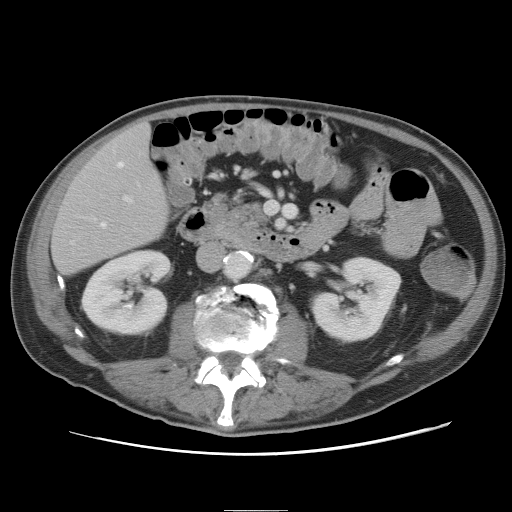
Abdomen; CT
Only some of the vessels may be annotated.
Hepatic vessel: bounding box left=119, top=163, right=123, bottom=166; left=125, top=197, right=131, bottom=201; left=102, top=223, right=105, bottom=226; left=143, top=124, right=147, bottom=127; left=71, top=241, right=74, bottom=243.